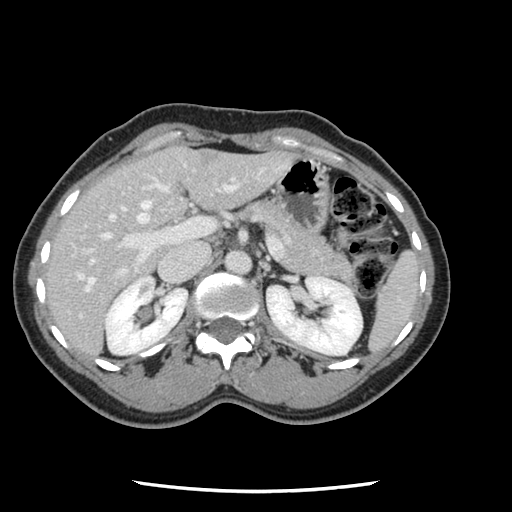

Abdomen | CT image

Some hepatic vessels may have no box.
Segmented structures:
* liver tumor: 203,156,217,161
* hepatic vessel: 109,214,114,219; 102,232,110,237; 118,269,124,273; 137,200,149,222; 143,180,167,190; 223,177,235,190; 121,218,211,260; 90,259,92,262; 78,274,93,289